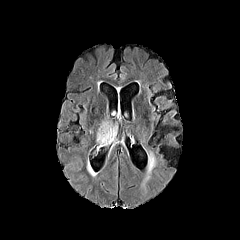
FLAIR magnetic resonance.
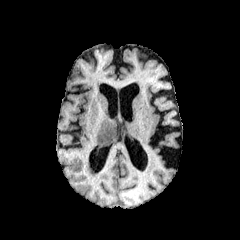
T1-weighted MR image.
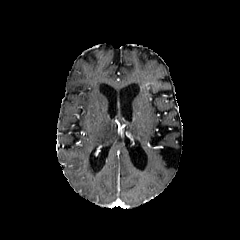
Post-contrast T1-weighted MR.
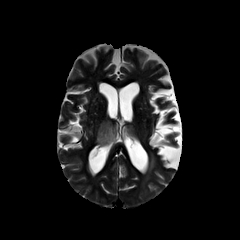
Same slice, T2-weighted MR image.
Image size 240x240. Head.
edema:
  - 86,159,98,177
  - 96,121,117,145